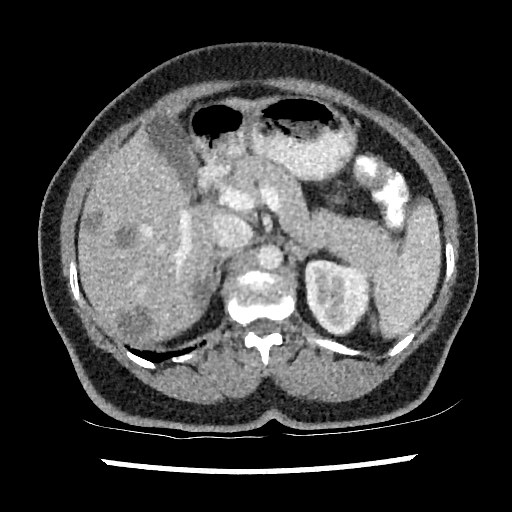 512x512 px, CT image

Hepatic lesion: bounding box 193, 277, 209, 309; 115, 227, 135, 247; 116, 307, 153, 343; 82, 210, 102, 231.
Kidney: bounding box 306, 261, 367, 333.
Liver: bounding box 228, 100, 265, 109; 164, 101, 184, 120; 78, 127, 214, 343.